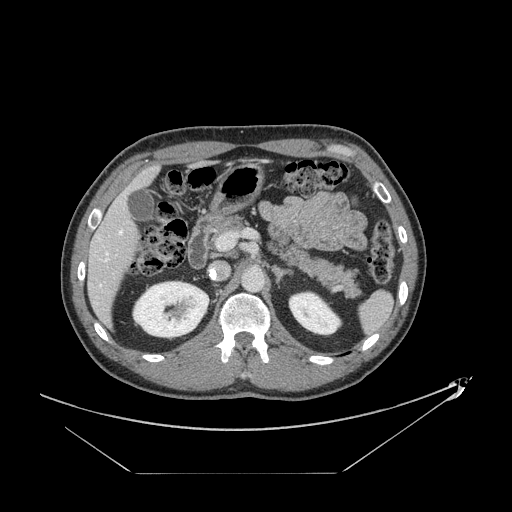 CT
<segmentation>
  <pancreas>bbox(212, 215, 244, 238); bbox(270, 244, 360, 297)</pancreas>
</segmentation>